FLAIR magnetic resonance.
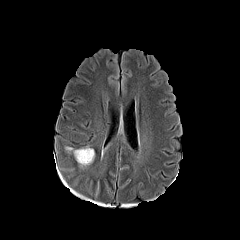
T1-weighted MR image.
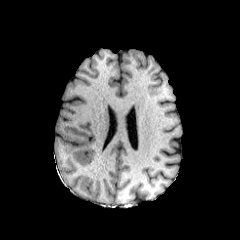
Post-contrast T1-weighted MR.
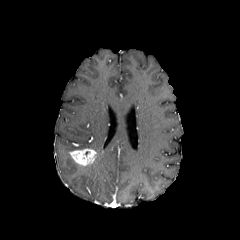
T2-weighted magnetic resonance.
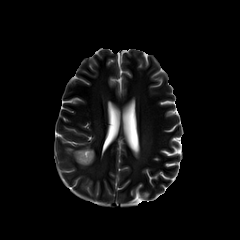
Enhancing tumor at bbox(70, 148, 96, 166).